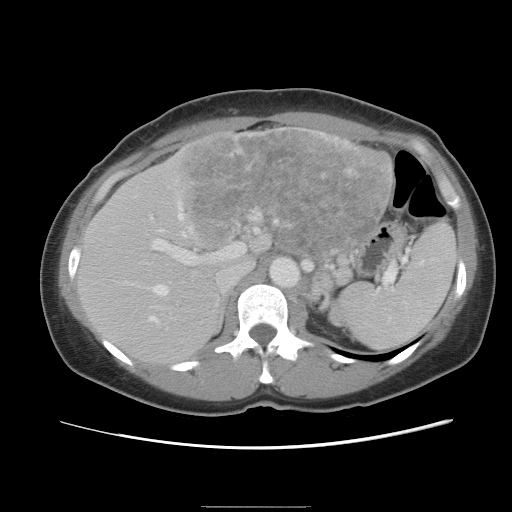 CT scan slice

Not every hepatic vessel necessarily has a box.
Hepatic vessel: bounding box x1=207, y1=239, x2=253, y2=291; x1=148, y1=316, x2=157, y2=321; x1=151, y1=239, x2=199, y2=263; x1=151, y1=284, x2=166, y2=294; x1=150, y1=215, x2=151, y2=217; x1=122, y1=281, x2=132, y2=283.
Liver tumor: bounding box x1=174, y1=129, x2=391, y2=254.